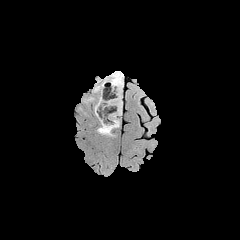
FLAIR MRI.
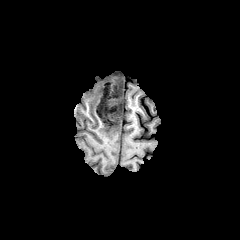
T1-weighted MRI.
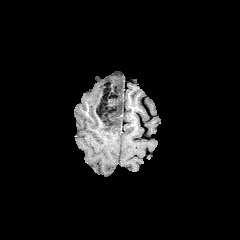
Post-contrast T1-weighted magnetic resonance of the same slice.
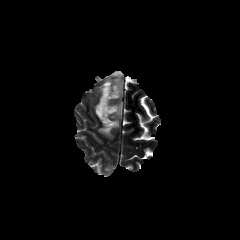
T2-weighted MR image.
Brain
Non-enhancing tumor core: bounding box 98:120:114:134, 96:98:109:117.
Edema: bounding box 85:86:102:114, 101:72:123:136.